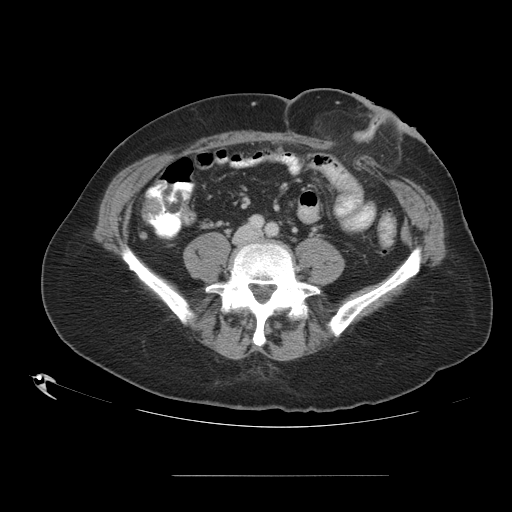

CT.
Colon tumor: bounding box [141, 197, 161, 219].